FLAIR MRI.
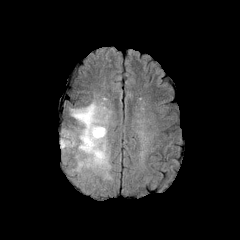
T1-weighted MR image.
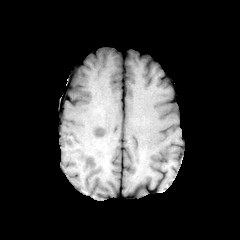
Post-contrast T1-weighted magnetic resonance.
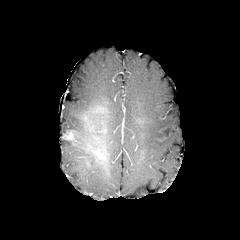
T2-weighted MR image.
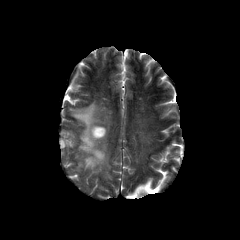
Head
Annotated regions:
• edema: (x1=60, y1=95, x2=112, y2=179)
• non-enhancing tumor core: (x1=63, y1=131, x2=77, y2=145), (x1=86, y1=149, x2=106, y2=165), (x1=92, y1=126, x2=105, y2=135)